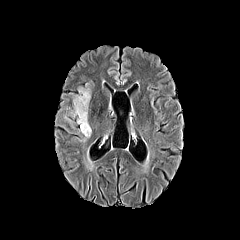
FLAIR MR.
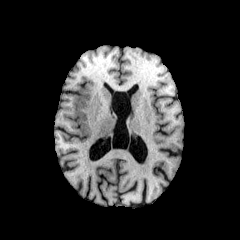
T1-weighted MR of the same slice.
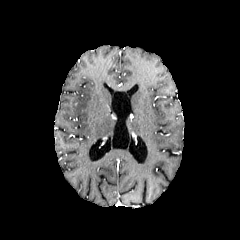
Same slice, post-contrast T1-weighted magnetic resonance.
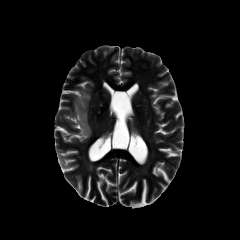
T2-weighted magnetic resonance.
Head
Findings:
• edema: 63:83:91:142